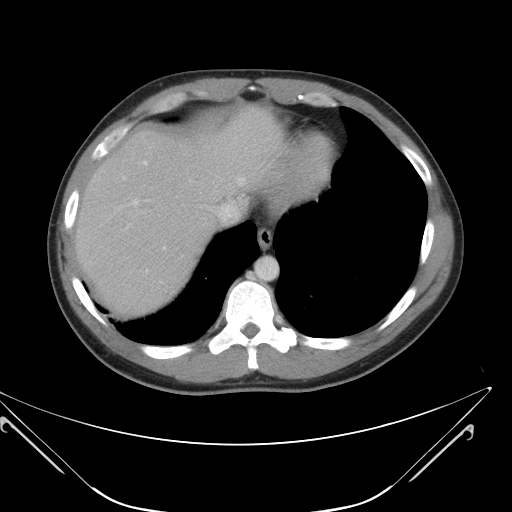 Abdomen; CT image

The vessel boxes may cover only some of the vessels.
{
  "hepatic_vessel": [
    "x1=163, y1=246, x2=165, y2=248",
    "x1=144, y1=161, x2=146, y2=163",
    "x1=216, y1=203, x2=237, y2=221",
    "x1=134, y1=200, x2=137, y2=204"
  ]
}